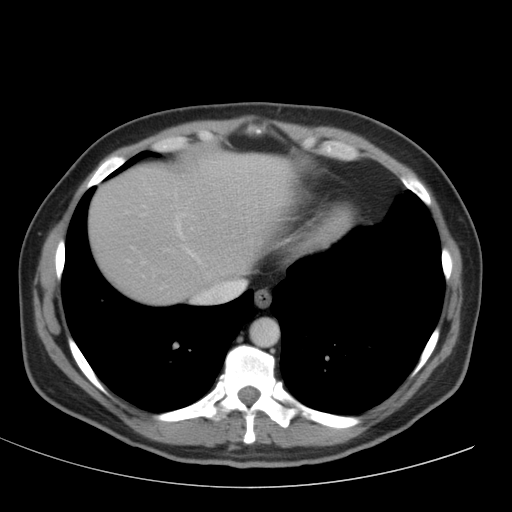
Abdomen | CT image

The liver appears at box(90, 153, 292, 303).